240x240 px. Brain.
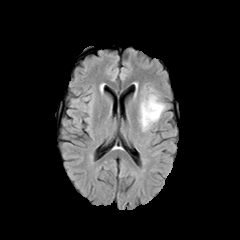
FLAIR MRI.
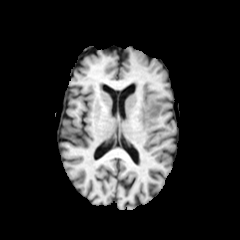
T1-weighted MR image of the same slice.
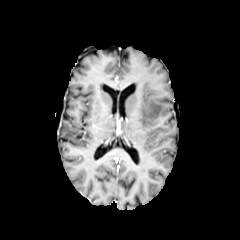
Same slice, post-contrast T1-weighted MR image.
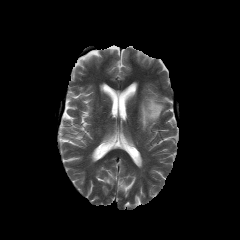
T2-weighted MR of the same slice.
Findings:
- edema: 141, 96, 164, 130